Liver; Slice 408/654; CT slice; 512x512 px 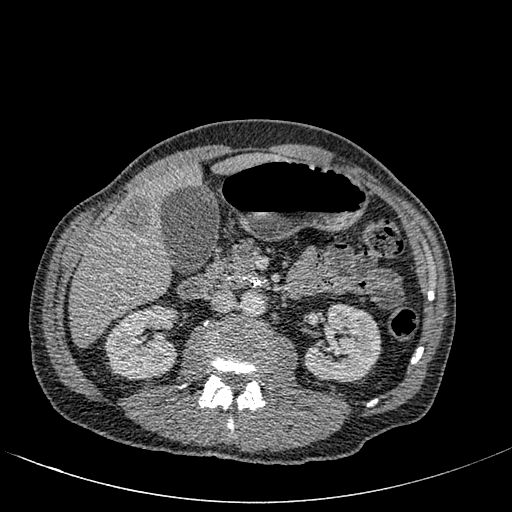
The hepatic lesion is at left=116, top=196, right=152, bottom=236. 2 liver regions are bounded by left=70, top=162, right=201, bottom=347; left=213, top=153, right=283, bottom=173. 2 kidney regions are located at left=105, top=306, right=177, bottom=379; left=305, top=304, right=380, bottom=381.